Computed tomography. Slice 149 of 466. 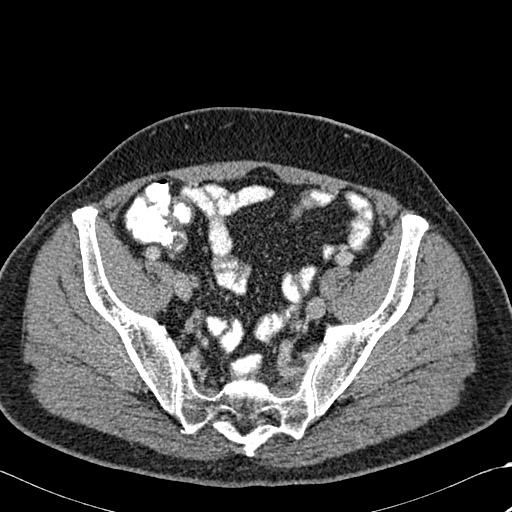
Segmented structures:
* bone: l=72, t=207, r=427, b=455